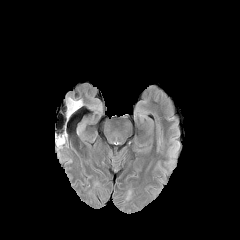
FLAIR MR.
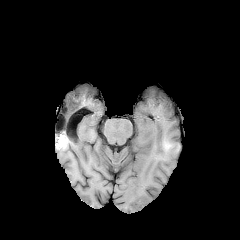
T1-weighted MR image.
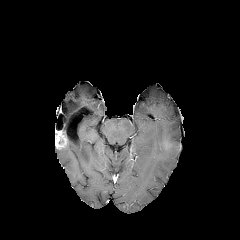
Post-contrast T1-weighted magnetic resonance.
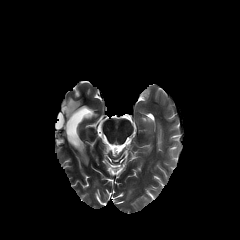
T2-weighted MR image.
Head
The edema appears at (66,98,83,120).